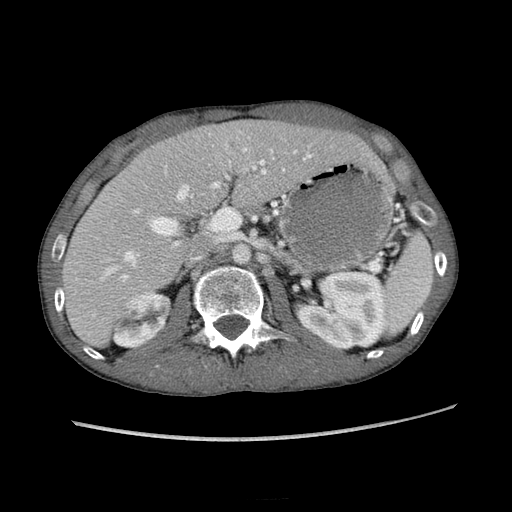 CT scan slice
Kidney — left=113, top=292, right=169, bottom=346; left=299, top=273, right=387, bottom=347.
Liver — left=59, top=119, right=377, bottom=347.